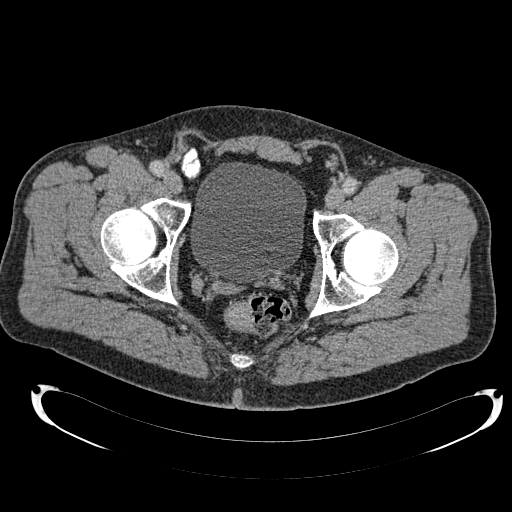

Image size 512x512. Lower abdomen. CT scan slice. The urinary bladder lies within region(190, 162, 306, 283).